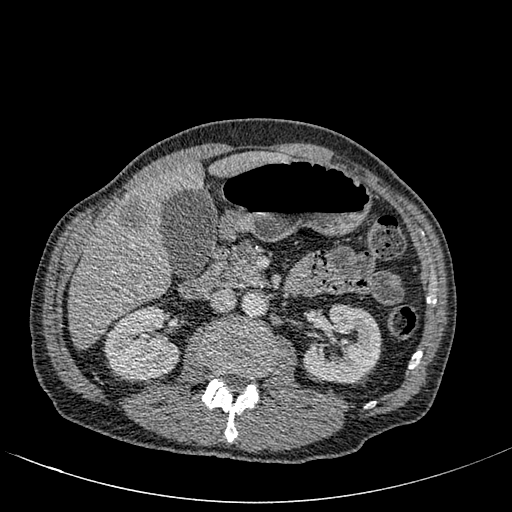
CT. 512x512.

{"hepatic_lesion": ["left=118, top=199, right=149, bottom=233"], "kidney": ["left=304, top=305, right=380, bottom=382", "left=105, top=307, right=178, bottom=380"], "liver": ["left=210, top=152, right=288, bottom=175", "left=69, top=162, right=202, bottom=348"]}